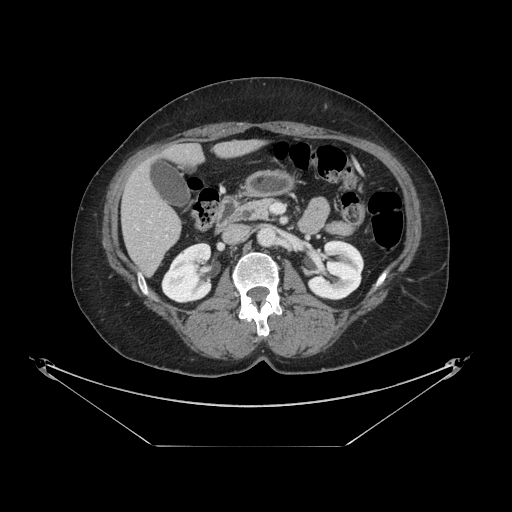

512x512 px | CT scan slice
* pancreas: left=246, top=198, right=277, bottom=220